Image width 240 mm
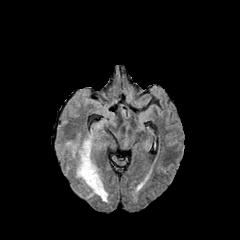
FLAIR MRI.
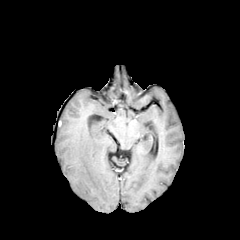
T1-weighted MR image.
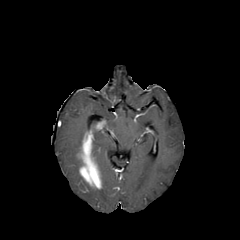
Post-contrast T1-weighted MR image of the same slice.
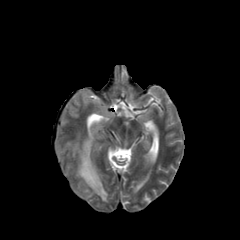
Same slice, T2-weighted MR image.
• edema: l=75, t=159, r=108, b=202; l=65, t=140, r=81, b=157
• enhancing tumor: l=96, t=120, r=105, b=129; l=77, t=130, r=101, b=188